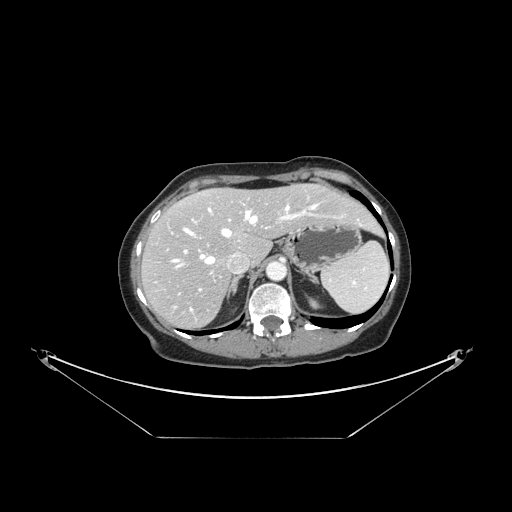 CT slice. 512x512 px.

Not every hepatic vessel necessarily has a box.
hepatic vessel: (left=246, top=211, right=256, bottom=222), (left=222, top=229, right=230, bottom=235), (left=184, top=250, right=186, bottom=252), (left=208, top=208, right=210, bottom=210), (left=183, top=228, right=191, bottom=233), (left=282, top=216, right=293, bottom=218), (left=312, top=206, right=316, bottom=208), (left=286, top=207, right=288, bottom=209)